Field of view 400 mm wide, 5.00 mm slice spacing, Slice 7/54, Abdomen, CT
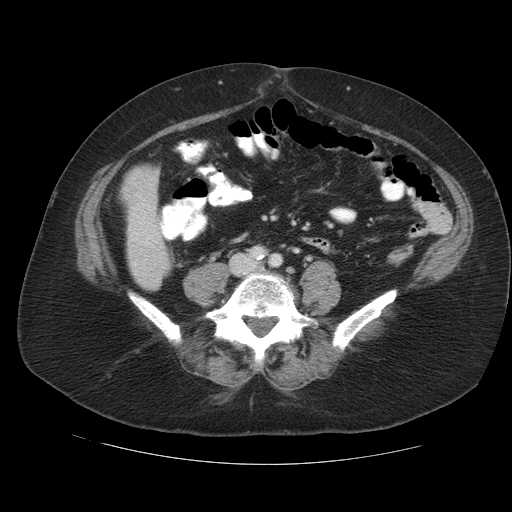 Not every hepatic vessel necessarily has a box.
Findings:
• liver tumor: [124, 169, 148, 201]